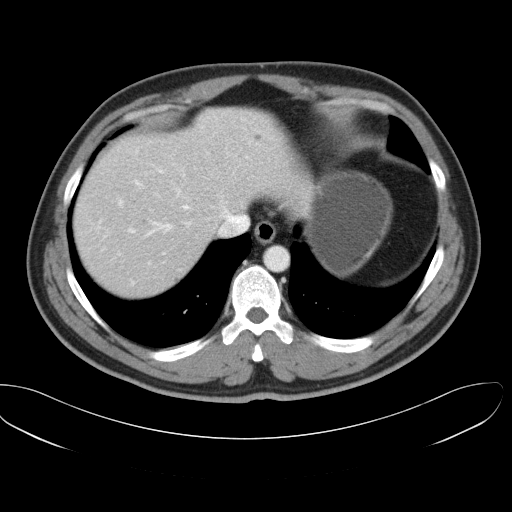 Abdomen; 512x512; CT
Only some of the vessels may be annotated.
<segmentation partial="true">
  <hepatic_vessel shown="15" total="20">rect(220, 199, 225, 203); rect(146, 221, 171, 235); rect(131, 281, 133, 284); rect(227, 153, 231, 156); rect(183, 206, 189, 208); rect(218, 209, 247, 234); rect(256, 143, 258, 145); rect(182, 221, 189, 226); rect(96, 226, 100, 229); rect(134, 180, 142, 188); rect(155, 194, 158, 196); rect(249, 140, 252, 143); rect(118, 199, 122, 206); rect(157, 168, 163, 172); rect(128, 229, 134, 232)</hepatic_vessel>
</segmentation>